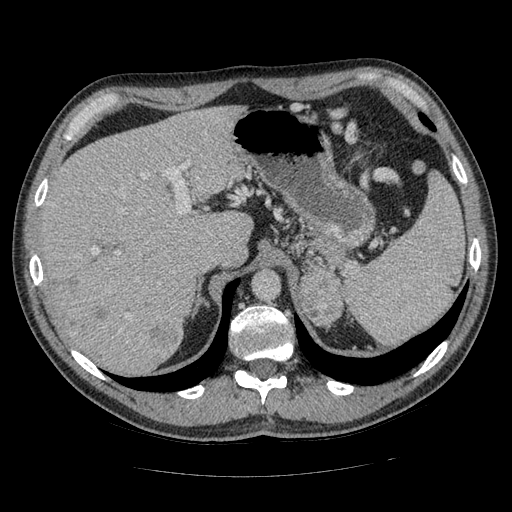
CT scan slice | Image size 512x512
The pancreatic tumor is at [302, 267, 343, 326]. The pancreas is bounded by [299, 264, 332, 307].